Head
FLAIR MR image.
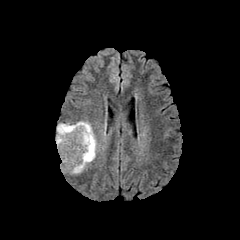
T1-weighted magnetic resonance.
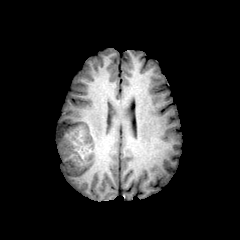
Post-contrast T1-weighted MR.
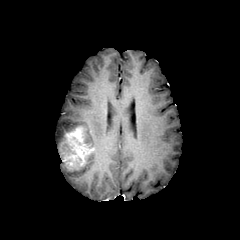
T2-weighted MR image.
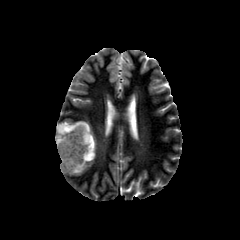
edema: bbox(64, 120, 98, 173); bbox(57, 139, 65, 152) | enhancing tumor: bbox(62, 128, 92, 170) | non-enhancing tumor core: bbox(57, 123, 91, 151)